Slice index 91, Head
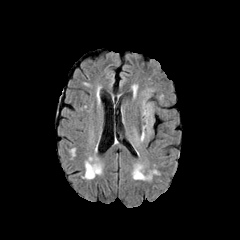
FLAIR MRI.
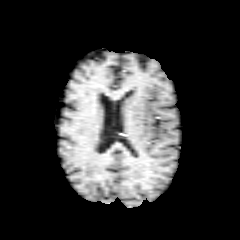
Same slice, T1-weighted MR.
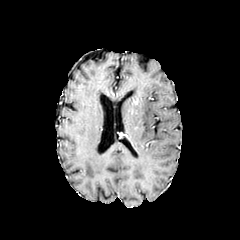
Post-contrast T1-weighted MR.
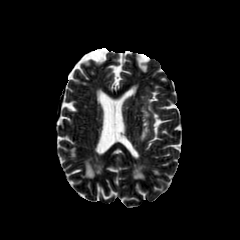
T2-weighted MRI.
* edema: box(140, 101, 152, 141)